Image size 240x240. Slice 119 of 155.
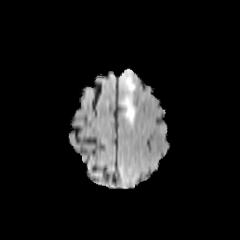
FLAIR magnetic resonance.
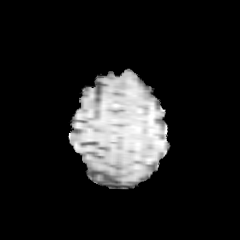
T1-weighted MR.
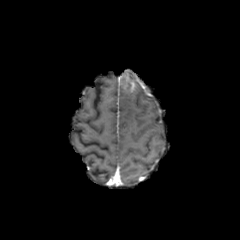
Post-contrast T1-weighted MR.
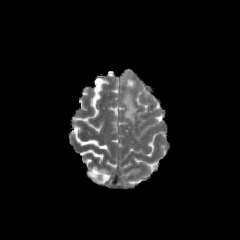
Same slice, T2-weighted MR.
Edema at 120,93,137,123.
Enhancing tumor at 120,72,136,92.